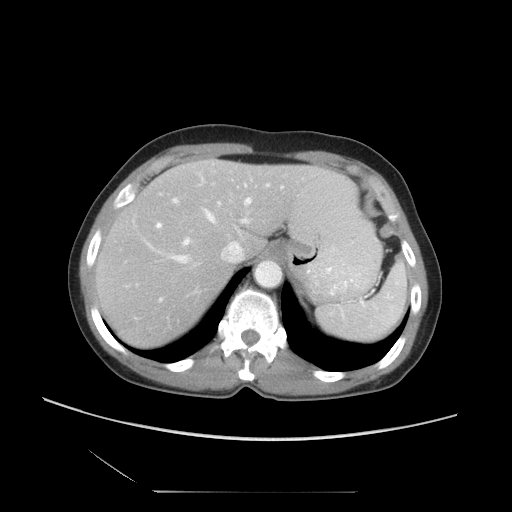 Computed tomography
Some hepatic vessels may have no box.
11 hepatic vessel regions are located at bbox(156, 223, 160, 227); bbox(265, 183, 268, 186); bbox(183, 238, 189, 244); bbox(217, 202, 219, 204); bbox(203, 209, 214, 221); bbox(241, 218, 248, 222); bbox(199, 174, 203, 184); bbox(244, 198, 250, 204); bbox(221, 249, 223, 254); bbox(173, 198, 177, 202); bbox(173, 255, 188, 262).